FLAIR MR image.
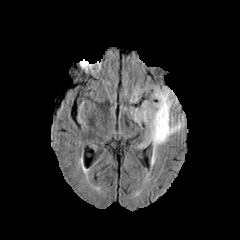
T1-weighted MR.
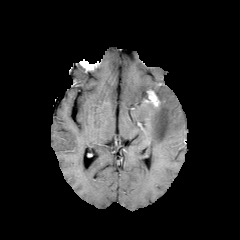
Post-contrast T1-weighted MR image.
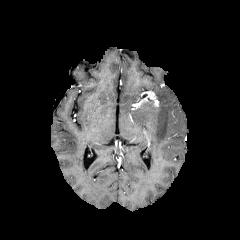
T2-weighted MR image.
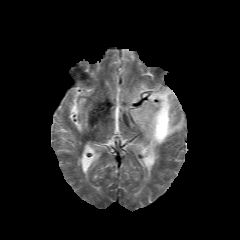
The edema is located at l=131, t=86, r=184, b=146.